Brain. Slice 117 of 155.
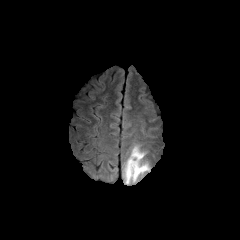
FLAIR magnetic resonance.
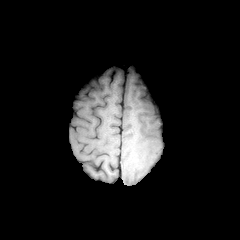
T1-weighted MRI of the same slice.
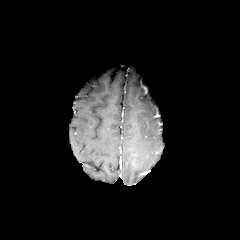
Same slice, post-contrast T1-weighted magnetic resonance.
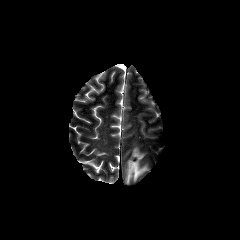
T2-weighted MR image.
edema:
  - (122, 145, 149, 184)